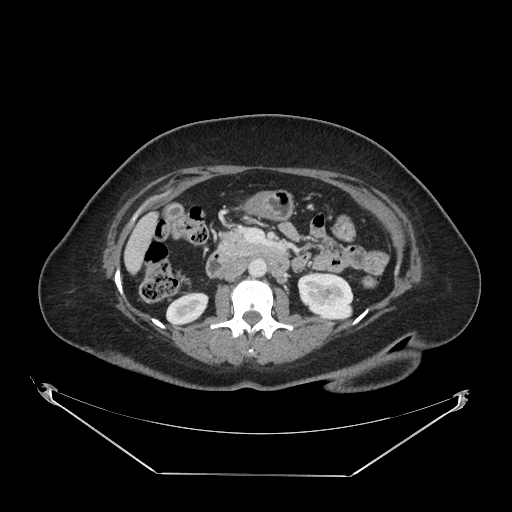
CT slice. Image size 512x512.
pancreas: {"x1": 218, "y1": 230, "x2": 269, "y2": 256}